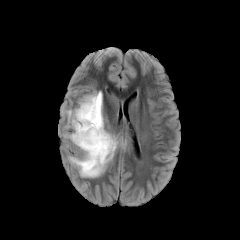
FLAIR MR.
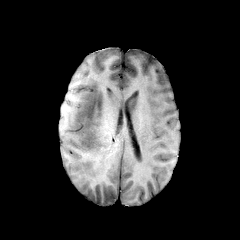
T1-weighted MR of the same slice.
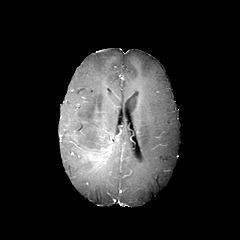
Post-contrast T1-weighted MRI.
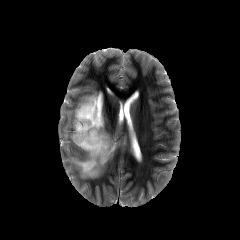
T2-weighted MRI.
Brain
{"non-enhancing_tumor_core": ["x1=87 y1=106 x2=94 y2=117", "x1=101 y1=140 x2=113 y2=155"], "edema": ["x1=68 y1=91 x2=117 y2=177"]}